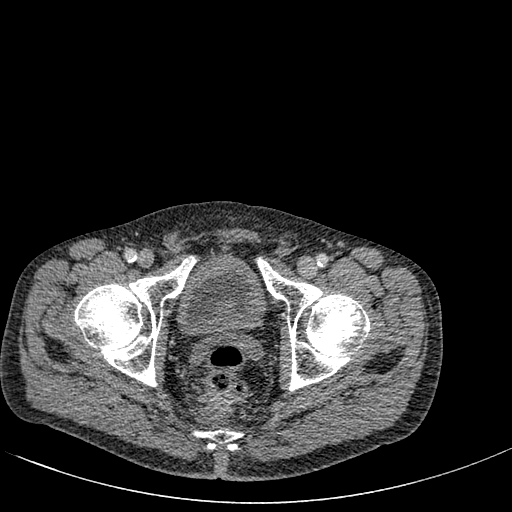
Pelvis, CT image

The urinary bladder is bounded by 175,250,268,335.